Abdomen | Slice index 65 | 512x512 | Computed tomography 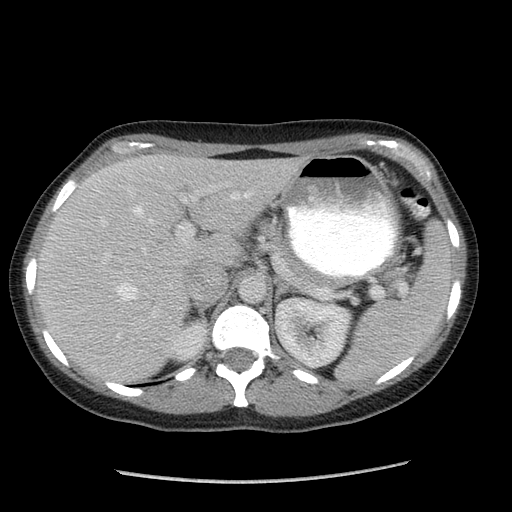

The spleen is at <bbox>337, 224, 452, 382</bbox>.